240x240 px, Field of view 240 mm wide, 1.00 mm slice spacing
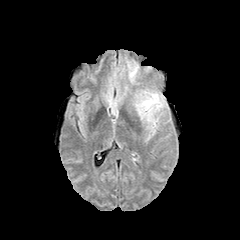
FLAIR MR image.
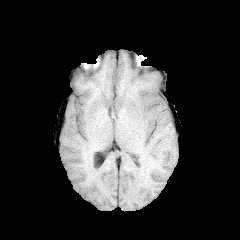
Same slice, T1-weighted MRI.
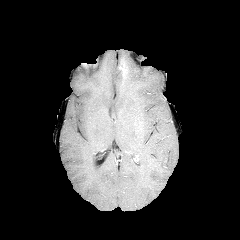
Post-contrast T1-weighted MR.
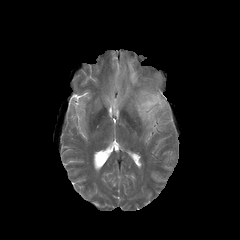
T2-weighted MRI.
• edema: box(134, 89, 164, 132)